FLAIR MR.
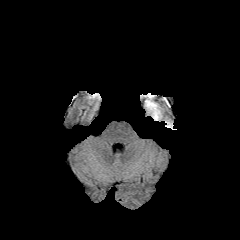
T1-weighted MR image.
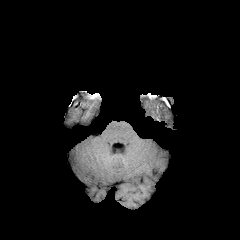
Post-contrast T1-weighted MR image.
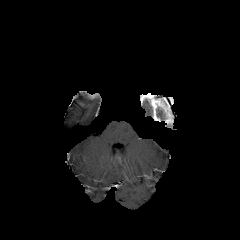
T2-weighted MR.
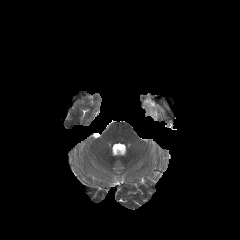
Image size 240x240.
The enhancing tumor appears at (x1=142, y1=96, x2=165, y2=120). The non-enhancing tumor core is at (x1=153, y1=97, x2=165, y2=104).